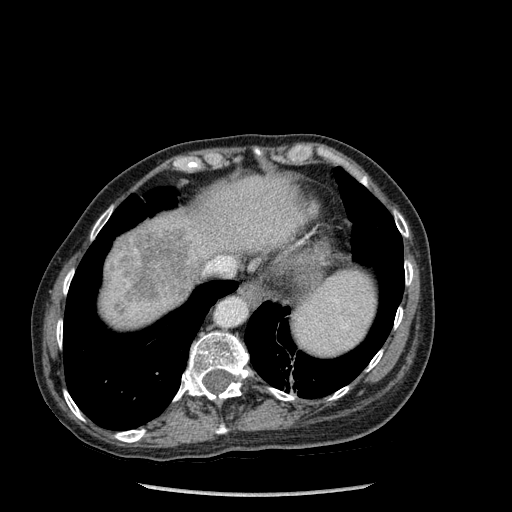 CT, 512x512
2 lung regions appear at x1=63, y1=187, x2=237, y2=430; x1=245, y1=168, x2=404, y2=398. 3 liver regions are bounded by x1=157, y1=272, x2=167, y2=280; x1=99, y1=174, x2=313, y2=328; x1=148, y1=263, x2=159, y2=268. The hepatic lesion appears at x1=126, y1=229, x2=189, y2=299. 14 bone regions appear at x1=329, y1=386, x2=348, y2=400; x1=56, y1=320, x2=62, y2=347; x1=115, y1=429, x2=145, y2=442; x1=63, y1=269, x2=74, y2=294; x1=90, y1=206, x2=112, y2=239; x1=394, y1=211, x2=408, y2=236; x1=216, y1=424, x2=227, y2=433; x1=366, y1=350, x2=382, y2=371; x1=360, y1=176, x2=367, y2=186; x1=173, y1=331, x2=249, y2=403; x1=268, y1=388, x2=294, y2=400; x1=404, y1=261, x2=413, y2=285; x1=64, y1=390, x2=84, y2=420; x1=394, y1=307, x2=402, y2=329.